CT scan slice. 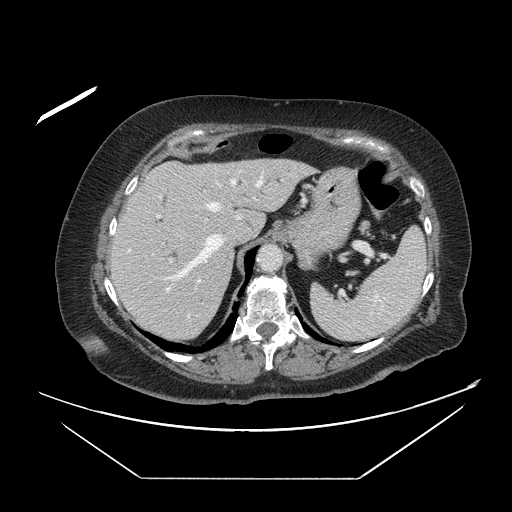 The pancreas appears at box=[361, 222, 368, 233].